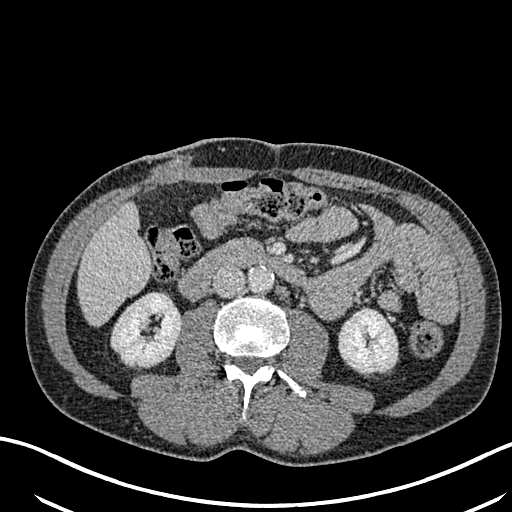
Abdomen | 512x512 | CT scan slice
Annotated regions:
* liver lesion: left=116, top=210, right=124, bottom=221
* kidney: left=339, top=309, right=397, bottom=371; left=112, top=293, right=180, bottom=365
* liver: left=77, top=204, right=149, bottom=324